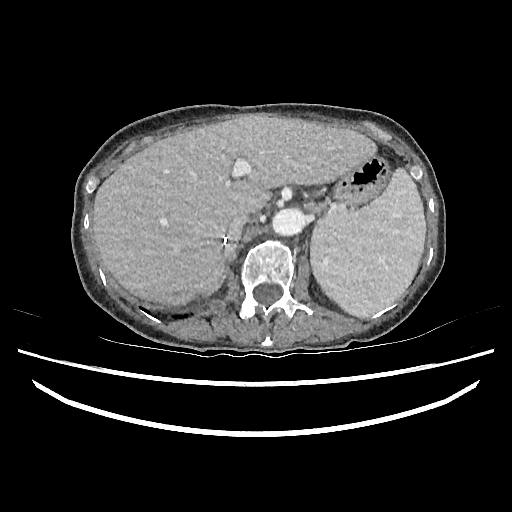 CT
The liver is bounded by (x1=94, y1=114, x2=374, y2=304).